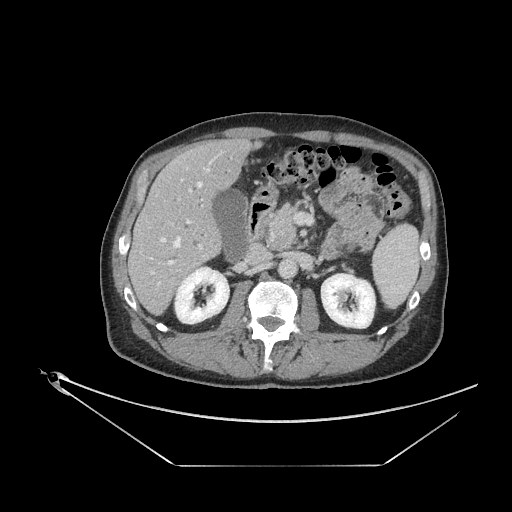

Image size 512x512; CT scan slice; Abdomen
2 pancreas regions are bounded by box=[265, 203, 299, 250]; box=[345, 245, 354, 252]. The pancreatic tumor appears at box=[273, 222, 295, 245].